Slice index 85
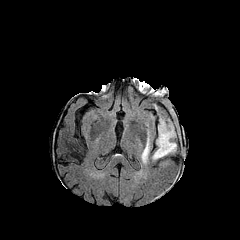
FLAIR MR image.
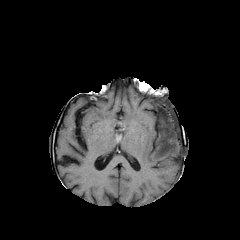
T1-weighted MR image of the same slice.
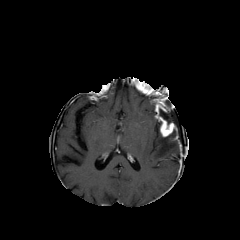
Post-contrast T1-weighted MRI of the same slice.
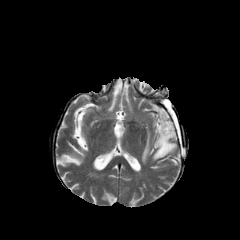
T2-weighted MR of the same slice.
Segmented structures:
* edema: (140, 128, 178, 163)
* non-enhancing tumor core: (156, 88, 167, 98), (155, 99, 177, 128), (160, 130, 177, 141)
* enhancing tumor: (156, 94, 167, 106), (155, 104, 177, 137)